Computed tomography.
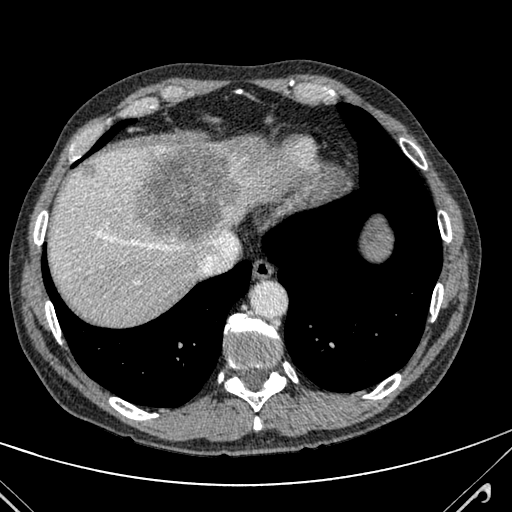

Annotated regions:
- hepatic lesion: box=[137, 144, 241, 240]; box=[81, 163, 94, 176]
- liver: box=[48, 143, 270, 323]